Slice 35/45; CT 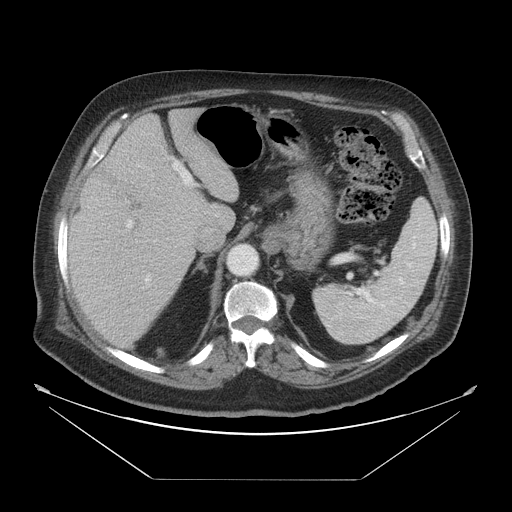 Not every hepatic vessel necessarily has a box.
• liver tumor: region(131, 215, 142, 236); region(93, 162, 146, 206)
• hepatic vessel: region(196, 228, 226, 250); region(144, 274, 150, 285); region(169, 157, 196, 185); region(126, 219, 132, 227)